CT image 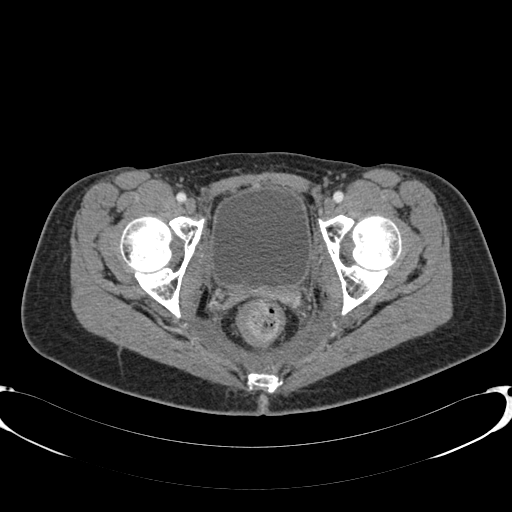 Urinary bladder — [212, 189, 309, 285].